FLAIR MR.
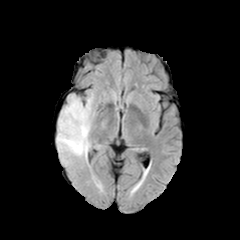
T1-weighted MRI.
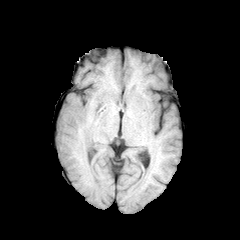
Post-contrast T1-weighted MR.
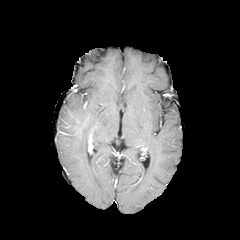
T2-weighted MRI.
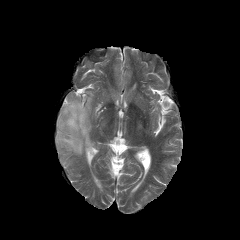
240x240
edema:
  - l=56, t=91, r=94, b=166